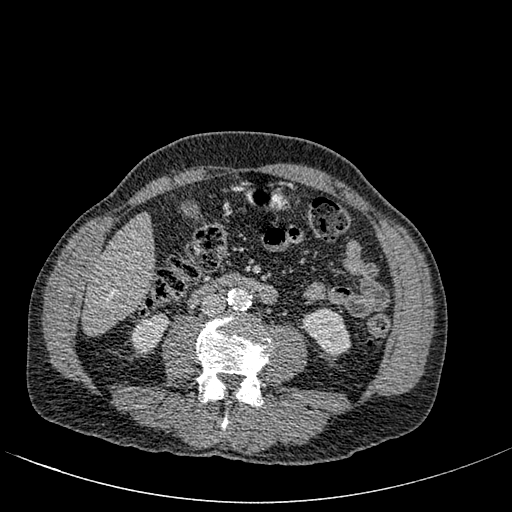
CT image.

<segmentation>
  <liver>82,213,153,334</liver>
  <kidney>303,308,350,355; 132,314,168,353</kidney>
</segmentation>